512x512. CT slice. Abdomen.
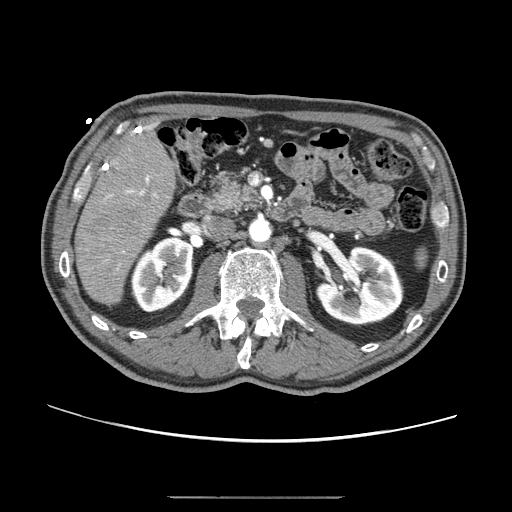

Pancreas: [211,174,263,211].